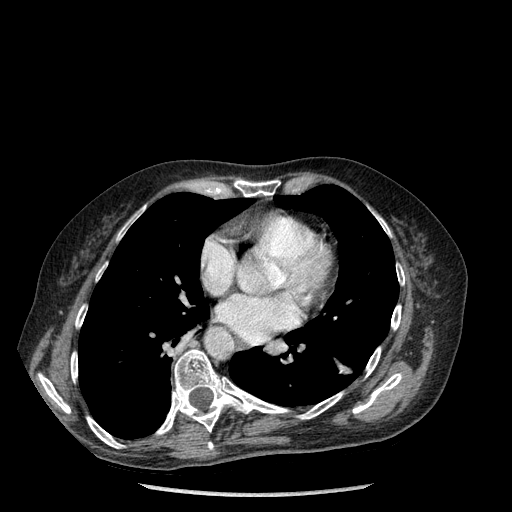

Computed tomography
2 lung regions are bounded by 78,192,252,439; 229,185,398,406. 14 bone regions are bounded by 391,305,401,330; 86,416,124,448; 372,212,391,236; 75,304,87,327; 96,263,106,276; 396,263,404,285; 117,205,146,240; 365,347,380,377; 352,373,402,413; 297,392,343,419; 156,349,288,435; 234,179,280,196; 38,373,70,413; 70,352,77,382.